Head, Slice 50/155, Field of view 240 mm wide, 1.00 mm slice spacing
FLAIR magnetic resonance.
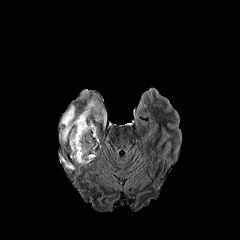
T1-weighted magnetic resonance.
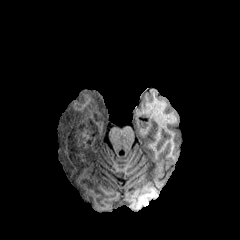
Post-contrast T1-weighted magnetic resonance.
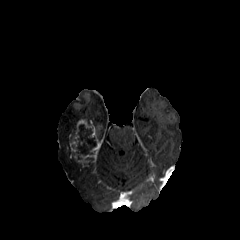
T2-weighted MR.
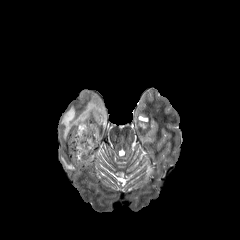
Non-enhancing tumor core = x1=66 y1=125 x2=76 y2=145, x1=77 y1=124 x2=96 y2=154, x1=77 y1=111 x2=90 y2=123.
Edema = x1=59 y1=154 x2=75 y2=169, x1=58 y1=89 x2=106 y2=144.
Enhancing tumor = x1=67 y1=118 x2=101 y2=167, x1=83 y1=92 x2=90 y2=102.